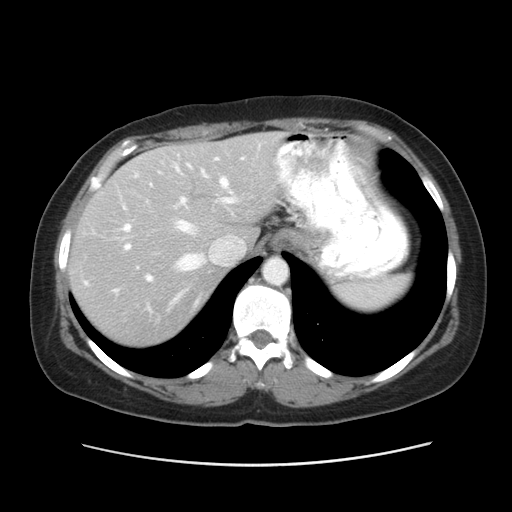 Computed tomography. 512x512 px.
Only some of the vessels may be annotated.
[15/16] hepatic vessel: left=175, top=197, right=185, bottom=208; left=174, top=163, right=178, bottom=170; left=178, top=254, right=202, bottom=269; left=215, top=158, right=217, bottom=159; left=220, top=177, right=227, bottom=186; left=114, top=289, right=117, bottom=292; left=201, top=170, right=207, bottom=177; left=146, top=275, right=151, bottom=280; left=125, top=244, right=129, bottom=249; left=221, top=191, right=236, bottom=202; left=241, top=158, right=243, bottom=159; left=122, top=224, right=129, bottom=230; left=172, top=292, right=182, bottom=302; left=187, top=164, right=190, bottom=167; left=177, top=220, right=193, bottom=233